CT. 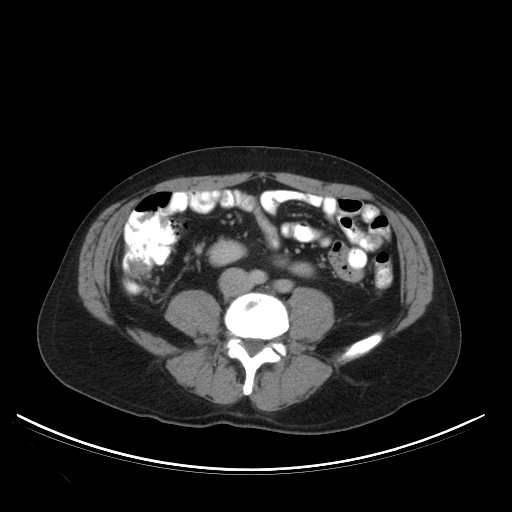 The colon tumor is bounded by 124:259:147:277.